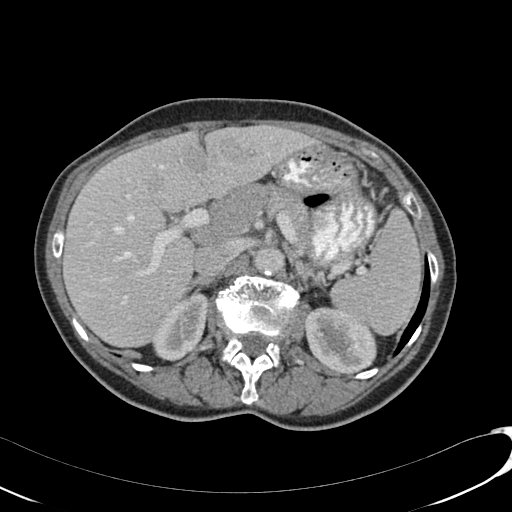
512x512; Computed tomography; Abdomen
3 liver lesion regions are located at (left=187, top=149, right=206, bottom=173), (left=148, top=177, right=160, bottom=189), (left=214, top=135, right=253, bottom=166). 2 kidney regions are bounded by (left=305, top=308, right=375, bottom=373), (left=154, top=294, right=207, bottom=359). The liver lies within (left=64, top=126, right=321, bottom=345).